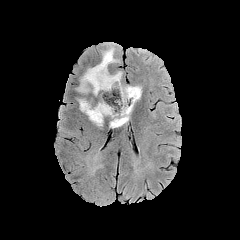
FLAIR MRI.
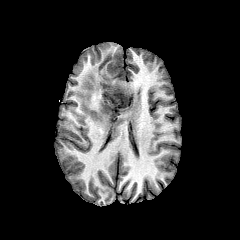
T1-weighted MR image.
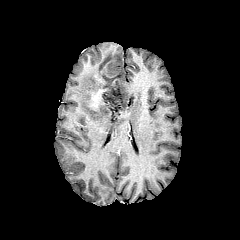
Post-contrast T1-weighted magnetic resonance.
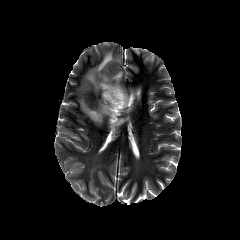
T2-weighted MR image of the same slice.
Head
The non-enhancing tumor core is bounded by 103 86 131 121. The edema lies within 78 48 141 131.